CT scan slice; 512x512 px
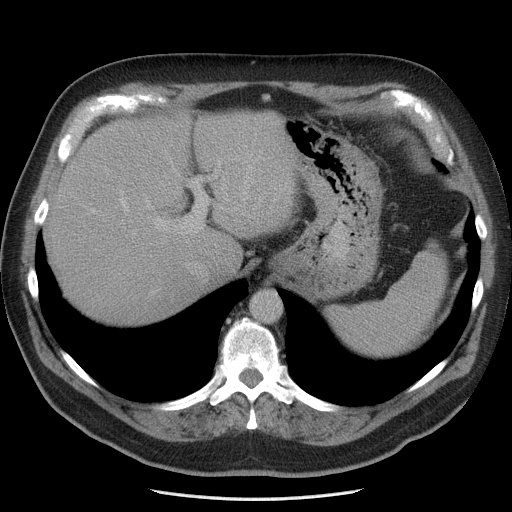
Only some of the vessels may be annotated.
11 hepatic vessel regions appear at (x1=151, y1=217, x2=171, y2=230), (x1=145, y1=197, x2=153, y2=208), (x1=215, y1=169, x2=218, y2=177), (x1=164, y1=174, x2=166, y2=177), (x1=185, y1=263, x2=200, y2=272), (x1=129, y1=220, x2=132, y2=222), (x1=173, y1=172, x2=209, y2=233), (x1=172, y1=187, x2=180, y2=196), (x1=132, y1=229, x2=135, y2=237), (x1=112, y1=216, x2=114, y2=217), (x1=118, y1=191, x2=127, y2=215).